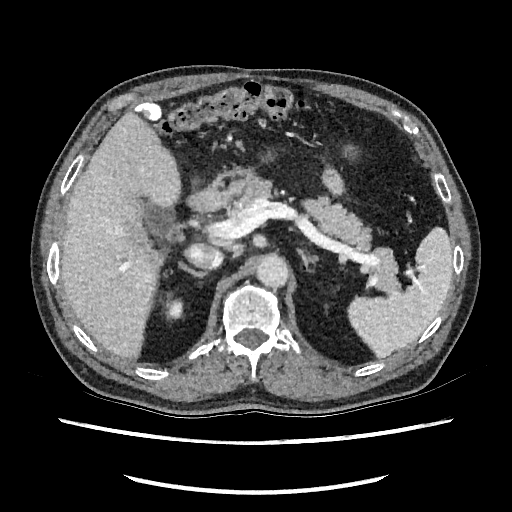 512x512 | CT image | Liver
The kidney is at bbox(166, 300, 182, 318). The liver appears at bbox(64, 115, 179, 356). The hepatic lesion is located at bbox(132, 224, 159, 266).